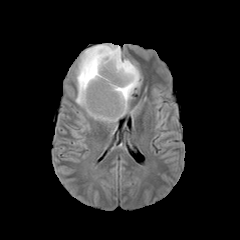
FLAIR MRI.
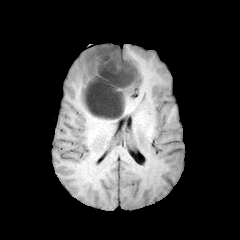
Same slice, T1-weighted MRI.
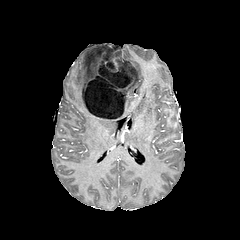
Same slice, post-contrast T1-weighted MR image.
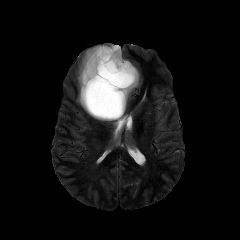
T2-weighted magnetic resonance.
Head
The non-enhancing tumor core is at (x1=81, y1=45, x2=135, y2=119). 3 edema regions appear at (x1=111, y1=44, x2=141, y2=116), (x1=75, y1=44, x2=110, y2=116), (x1=94, y1=116, x2=117, y2=124).